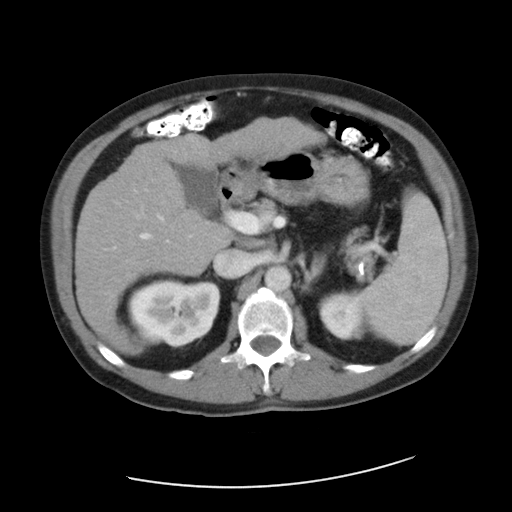 CT scan slice; 512x512 px
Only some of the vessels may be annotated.
5 hepatic vessel regions are located at [x1=157, y1=215, x2=163, y2=219], [x1=140, y1=233, x2=149, y2=238], [x1=190, y1=235, x2=191, y2=236], [x1=232, y1=214, x2=240, y2=228], [x1=136, y1=215, x2=138, y2=217].